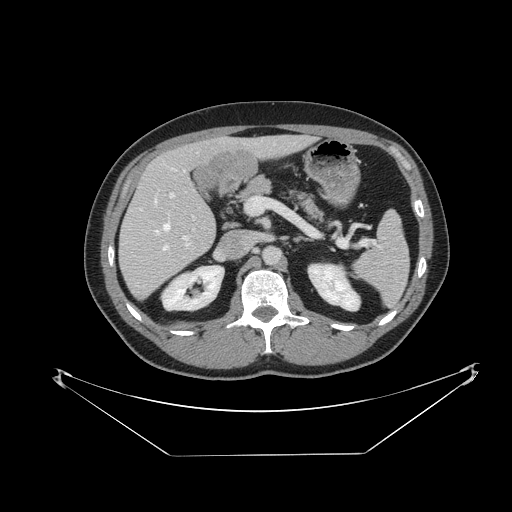 CT slice, 512x512, Abdomen
The spleen lies within x1=355 y1=212 x2=408 y2=306.